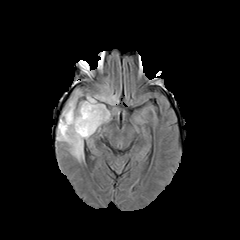
FLAIR MRI.
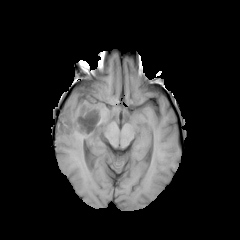
T1-weighted MRI.
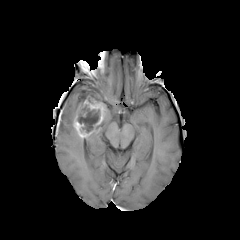
Post-contrast T1-weighted MRI.
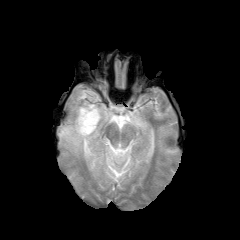
T2-weighted MR.
240x240 px. Head.
The non-enhancing tumor core is bounded by box(76, 100, 100, 137). The edema is at box(57, 91, 113, 159). 2 enhancing tumor regions are located at box(84, 100, 106, 125); box(73, 118, 89, 137).